FLAIR MRI.
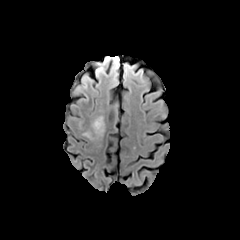
T1-weighted magnetic resonance.
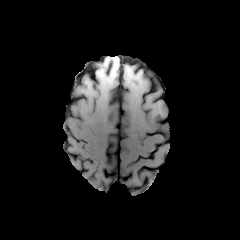
Post-contrast T1-weighted magnetic resonance.
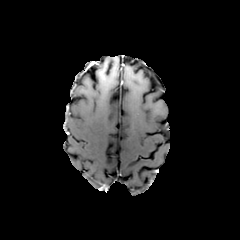
T2-weighted MR image.
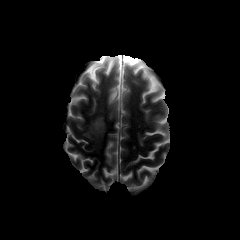
Brain.
Segmented structures:
• edema: [96, 65, 117, 82], [91, 116, 104, 134], [124, 67, 130, 78]
• non-enhancing tumor core: [96, 58, 117, 71]